CT slice 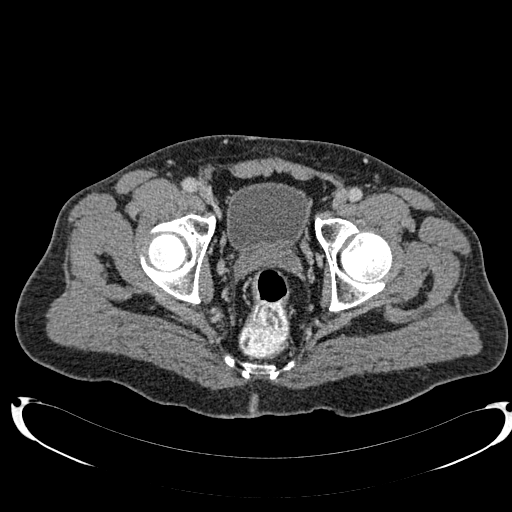 <segmentation>
  <urinary_bladder>226,182,309,260</urinary_bladder>
</segmentation>